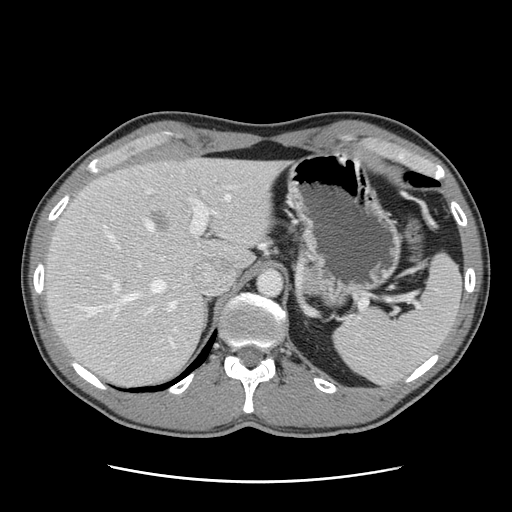
Abdomen, CT slice
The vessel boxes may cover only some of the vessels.
<segmentation partial="true">
  <liver_tumor>[152,212,167,230]</liver_tumor>
  <hepatic_vessel shown="15" total="20">[104,275,110,277], [169,339,174,346], [191,202,216,234], [103,225,106,230], [147,189,151,192], [115,245,119,248], [151,280,164,291], [165,302,175,309], [107,233,114,241], [146,307,152,312], [225,194,229,200], [229,186,234,188], [146,221,152,229], [114,281,117,293], [83,294,137,315]</hepatic_vessel>
</segmentation>